FLAIR MR.
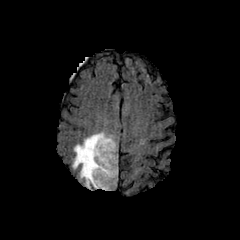
T1-weighted magnetic resonance.
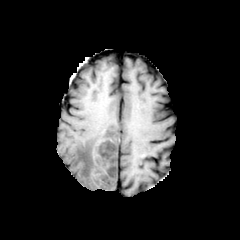
Post-contrast T1-weighted magnetic resonance.
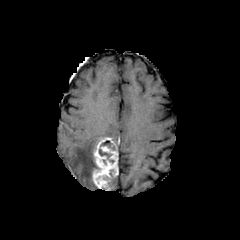
T2-weighted MRI.
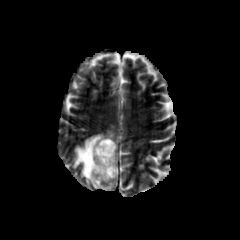
Annotated regions:
- enhancing tumor: 91, 136, 118, 190
- edema: 72, 132, 112, 188